FLAIR MR image.
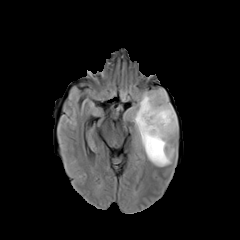
T1-weighted MR image.
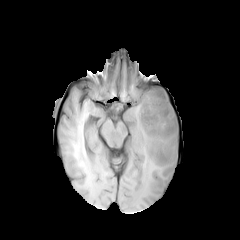
Post-contrast T1-weighted MR.
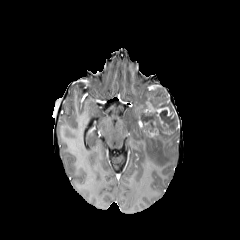
T2-weighted MRI.
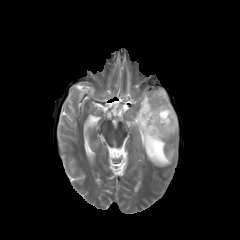
Brain, Image size 240x240
Annotated regions:
• enhancing tumor: x1=145, y1=102, x2=171, y2=115
• non-enhancing tumor core: x1=137, y1=87, x2=177, y2=138
• edema: x1=129, y1=90, x2=178, y2=167